Brain. Slice index 78.
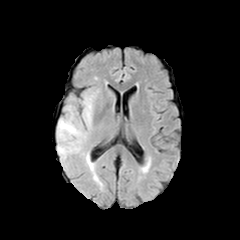
FLAIR MR.
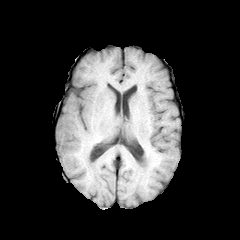
T1-weighted MRI.
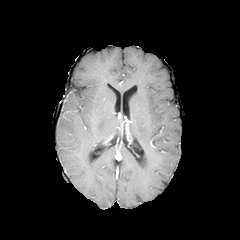
Post-contrast T1-weighted MR.
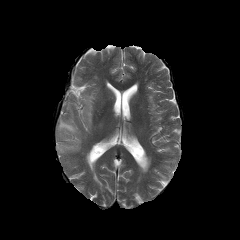
T2-weighted MRI.
2 edema regions are bounded by bbox=[56, 105, 87, 158]; bbox=[82, 91, 96, 130].